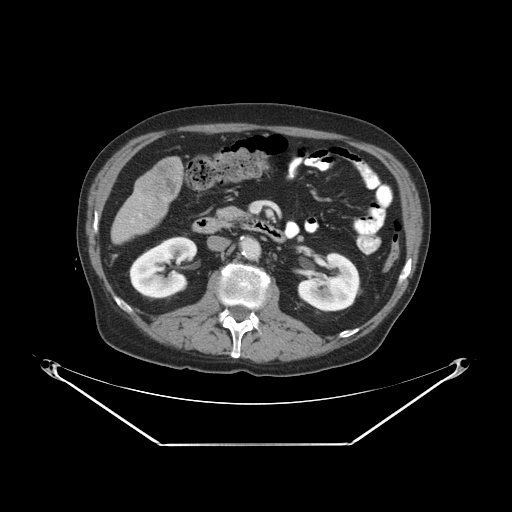

CT slice | Liver
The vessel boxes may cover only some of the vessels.
<segmentation>
  <liver_tumor>[x1=136, y1=159, x2=181, y2=203]</liver_tumor>
</segmentation>